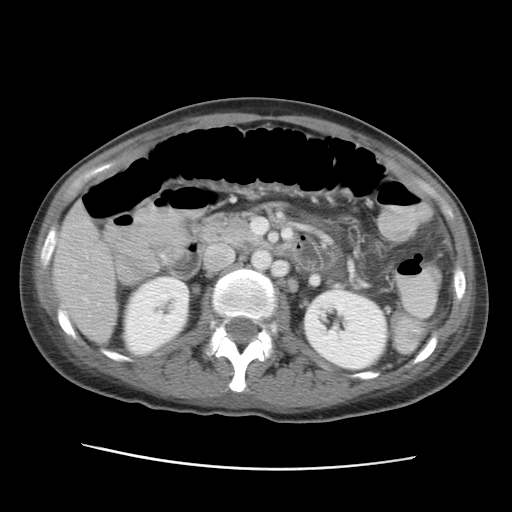 CT scan slice
• liver: 54:202:115:337
• kidney: 125:277:188:353, 304:284:387:369